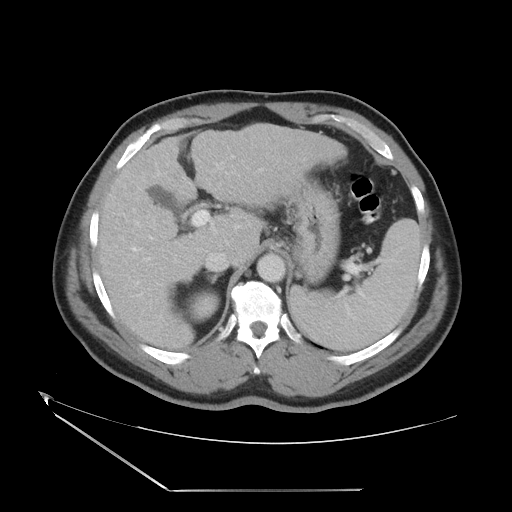
CT scan slice

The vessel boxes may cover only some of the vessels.
Annotated regions:
• liver tumor: l=245, t=125, r=270, b=141
• hepatic vessel: l=132, t=247, r=140, b=250; l=137, t=292, r=142, b=295; l=231, t=155, r=233, b=157; l=149, t=236, r=152, b=238; l=207, t=253, r=226, b=269; l=133, t=209, r=135, b=211; l=120, t=237, r=123, b=238; l=136, t=222, r=139, b=225; l=211, t=224, r=216, b=234; l=144, t=257, r=150, b=260; l=216, t=162, r=223, b=168; l=193, t=210, r=208, b=225